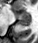 MR image
posterior_hippocampus:
  - (x1=18, y1=20, x2=30, y2=26)
anterior_hippocampus:
  - (x1=16, y1=12, x2=30, y2=19)